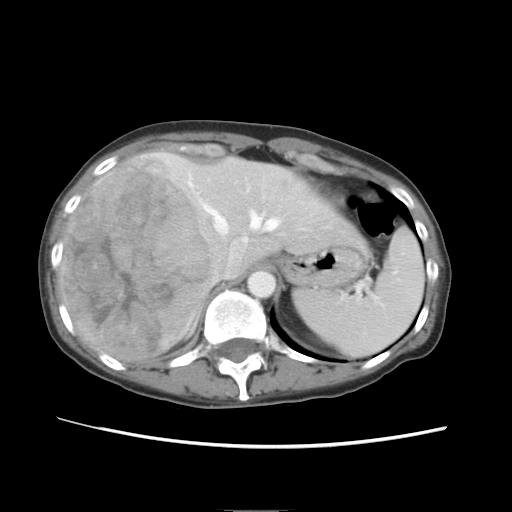

CT image, Abdomen

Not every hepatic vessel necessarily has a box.
{"hepatic_vessel": ["(left=266, top=219, right=277, bottom=229)", "(left=203, top=204, right=227, bottom=233)", "(left=232, top=238, right=246, bottom=268)", "(left=251, top=211, right=261, bottom=227)", "(left=188, top=174, right=191, bottom=185)", "(left=232, top=273, right=233, bottom=277)"], "liver_tumor": ["(left=277, top=179, right=294, bottom=192)", "(left=60, top=161, right=216, bottom=360)"]}